Slice 64 of 155
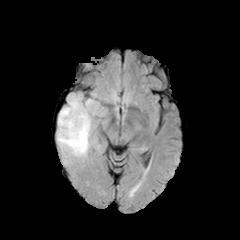
FLAIR MR image.
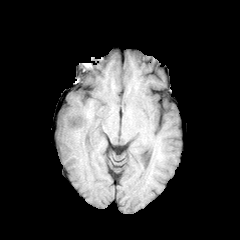
T1-weighted MRI.
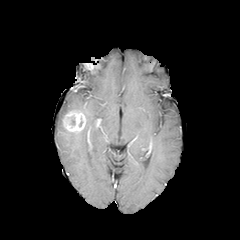
Post-contrast T1-weighted MR image of the same slice.
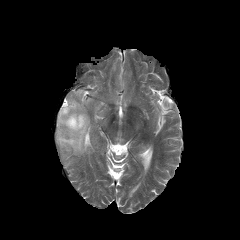
T2-weighted MRI of the same slice.
enhancing tumor: (x1=62, y1=110, x2=86, y2=133) | edema: (x1=56, y1=92, x2=107, y2=167)